Image size 512x512, Slice index 541, CT, Liver

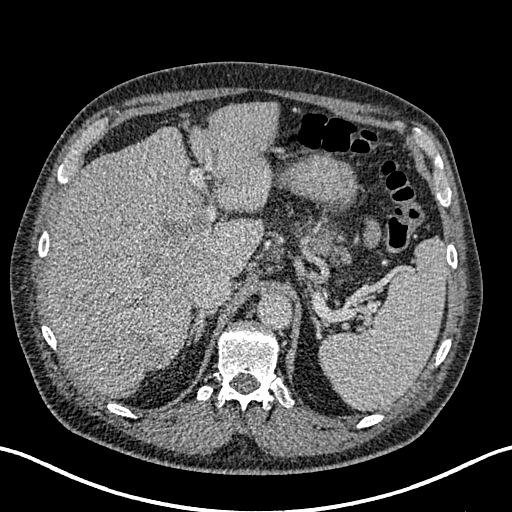
liver:
  - x1=192, y1=103, x2=280, y2=211
  - x1=45, y1=127, x2=263, y2=397
liver_lesion:
  - x1=233, y1=153, x2=261, y2=180
  - x1=130, y1=289, x2=153, y2=307
  - x1=81, y1=291, x2=95, y2=308
  - x1=122, y1=330, x2=163, y2=373
  - x1=141, y1=218, x2=208, y2=302